Slice index 87. CT. Image size 512x512.

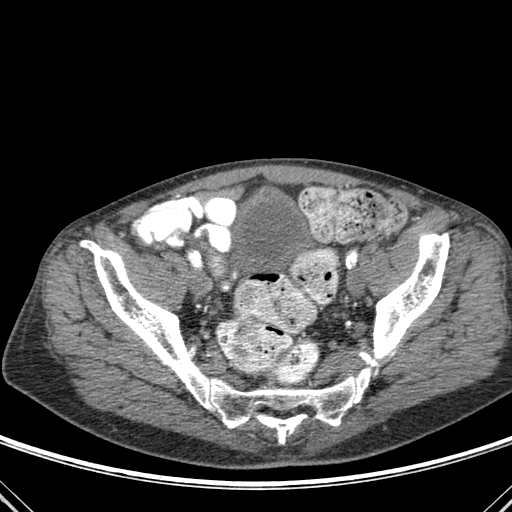 <segmentation>
  <bone>[256, 414, 307, 443], [80, 233, 449, 428], [346, 256, 355, 267]</bone>
</segmentation>